Image size 512x512. CT image.
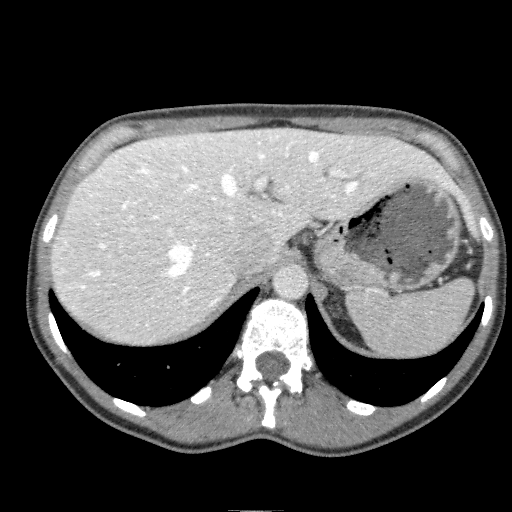
The liver is bounded by bbox(50, 127, 477, 345).